Field of view 240x240 mm, Image size 240x240, Head
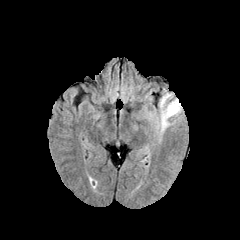
FLAIR magnetic resonance.
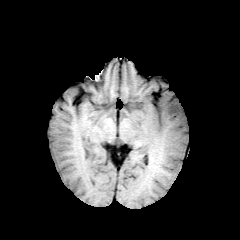
T1-weighted MR.
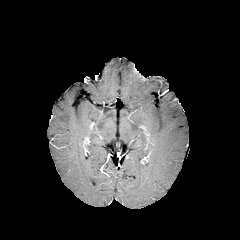
Same slice, post-contrast T1-weighted MRI.
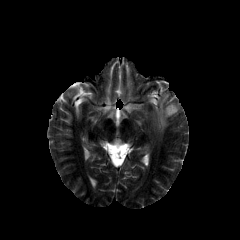
Same slice, T2-weighted MRI.
Segmented structures:
- edema: 142 92 182 139